CT slice. Slice index 147. Pelvis. Image width 387 mm.
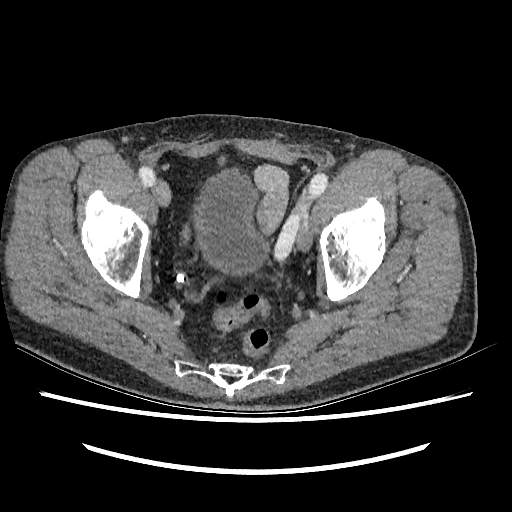
<segmentation>
  <urinary_bladder>bbox(197, 174, 267, 274)</urinary_bladder>
</segmentation>